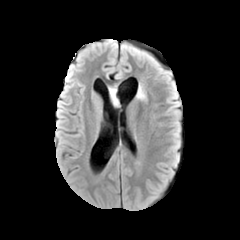
FLAIR MRI.
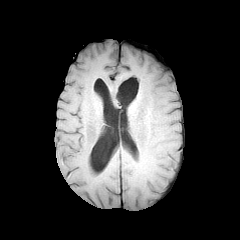
T1-weighted magnetic resonance of the same slice.
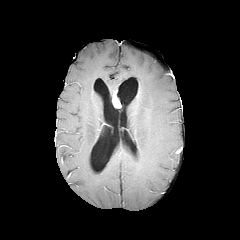
Same slice, post-contrast T1-weighted MR image.
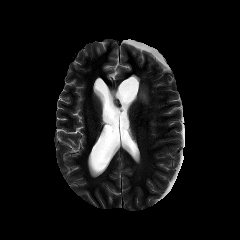
T2-weighted MR image.
{"edema": ["box=[137, 84, 147, 101]"], "enhancing_tumor": ["box=[112, 90, 119, 107]"]}